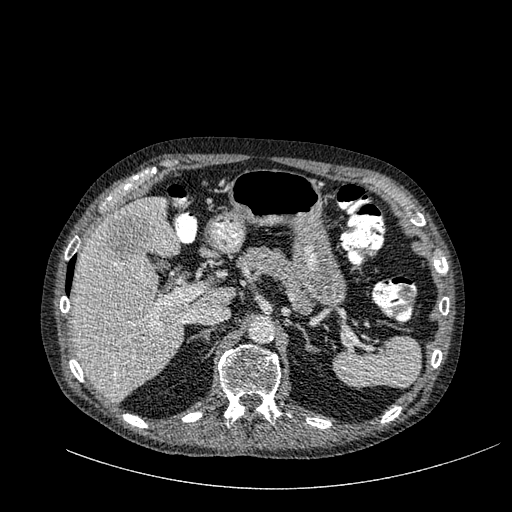
CT image.

Findings:
* liver: left=71, top=198, right=234, bottom=401
* hepatic lesion: left=104, top=211, right=152, bottom=262